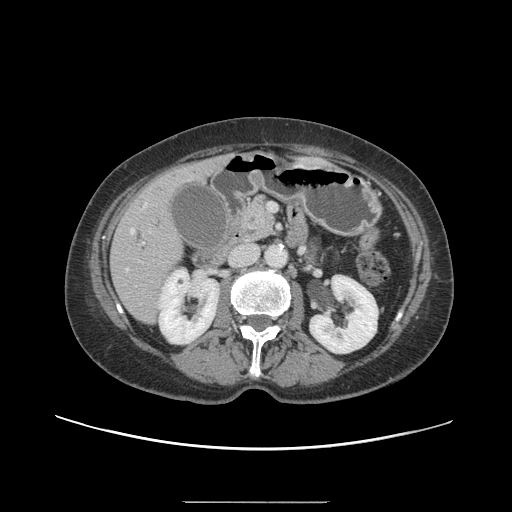

CT slice | Image size 512x512
Segmented structures:
* pancreas: [x1=237, y1=197, x2=274, y2=240]
* pancreatic tumor: [x1=255, y1=209, x2=273, y2=228]